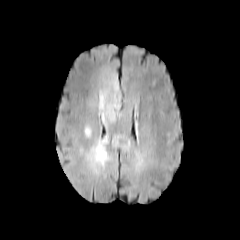
FLAIR MR.
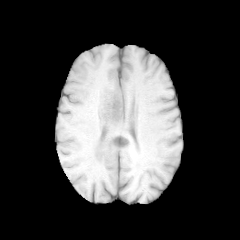
Same slice, T1-weighted MRI.
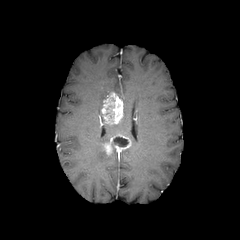
Post-contrast T1-weighted MRI.
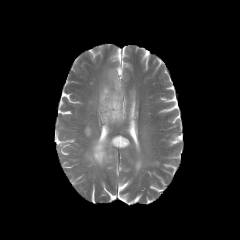
Same slice, T2-weighted magnetic resonance.
Brain
Enhancing tumor = bbox(103, 133, 131, 153); bbox(101, 90, 124, 124).
Non-enhancing tumor core = bbox(114, 136, 129, 146).
Edema = bbox(99, 86, 124, 126); bbox(86, 136, 110, 170).